Computed tomography. Thorax.

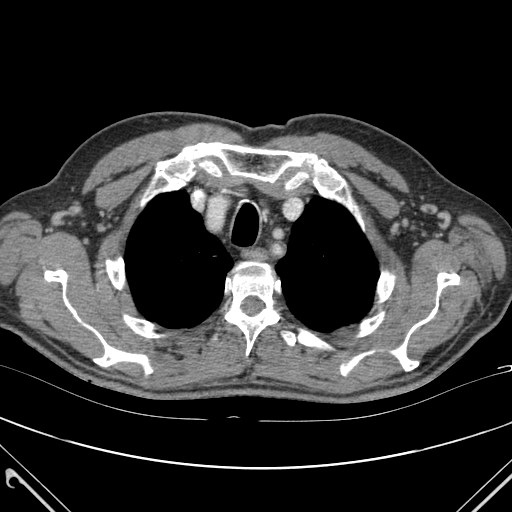

Bone at (left=283, top=332, right=295, bottom=345), (left=298, top=330, right=329, bottom=347), (left=142, top=142, right=345, bottom=205), (left=44, top=270, right=152, bottom=373), (left=106, top=258, right=124, bottom=289), (left=393, top=272, right=459, bottom=370), (left=341, top=353, right=365, bottom=375), (left=377, top=272, right=394, bottom=301), (left=124, top=315, right=159, bottom=337), (left=225, top=262, right=280, bottom=354), (left=359, top=312, right=383, bottom=336).
Lung at (left=124, top=190, right=233, bottom=327), (left=276, top=197, right=378, bottom=331).